Computed tomography. 512x512. Slice 567/654. Field of view 400x400 mm. 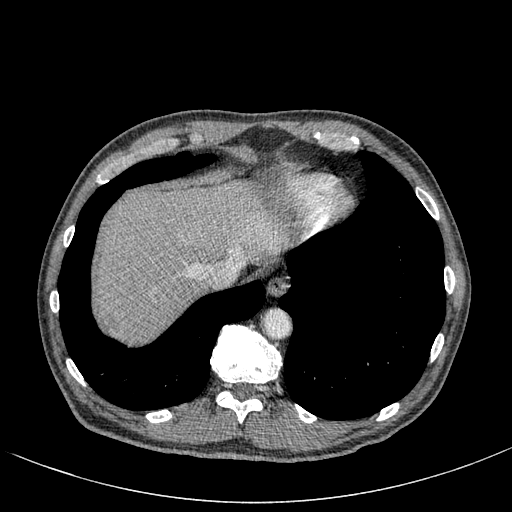
Liver at (left=93, top=183, right=287, bottom=341).
Focal liver lesion at (left=102, top=314, right=117, bottom=332).